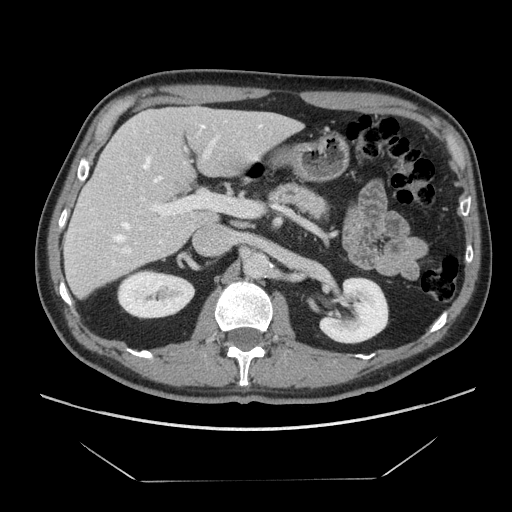

CT scan slice
pancreas: l=271, t=184, r=326, b=218